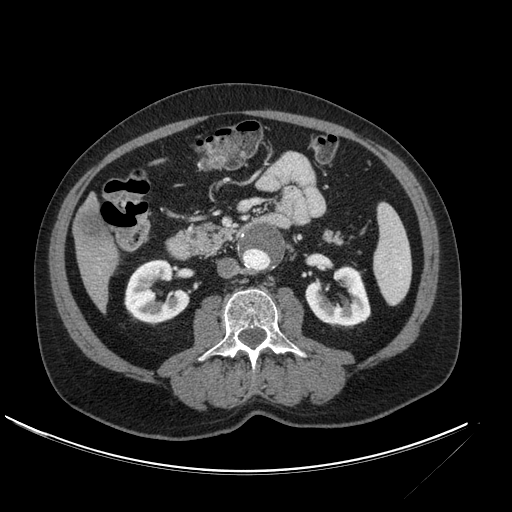
CT. 512x512. The liver lesion is located at 73, 196, 113, 254. 2 kidney regions are located at 306, 267, 369, 324; 125, 261, 188, 321. The liver appears at 76, 242, 119, 314.